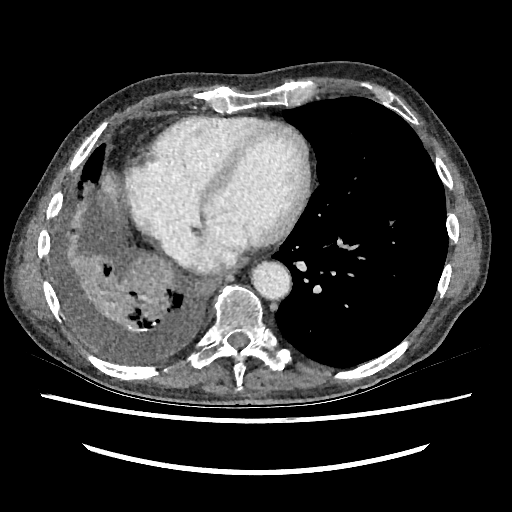 Computed tomography.

liver:
  - l=102, t=175, r=117, b=199